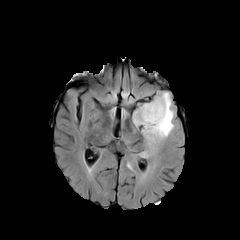
FLAIR MR.
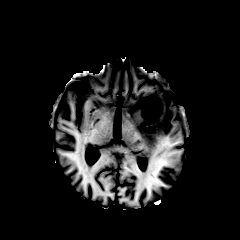
T1-weighted MR image.
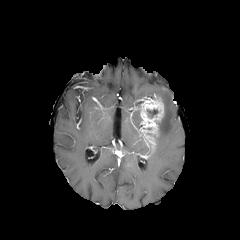
Post-contrast T1-weighted MR image.
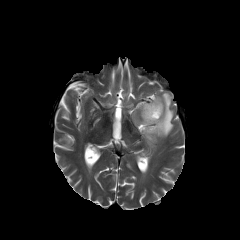
Same slice, T2-weighted MR image.
240x240 px
Annotated regions:
- edema: <bbox>151, 91, 174, 138</bbox>, <bbox>133, 109, 140, 127</bbox>
- enhancing tumor: <bbox>140, 95, 164, 142</bbox>